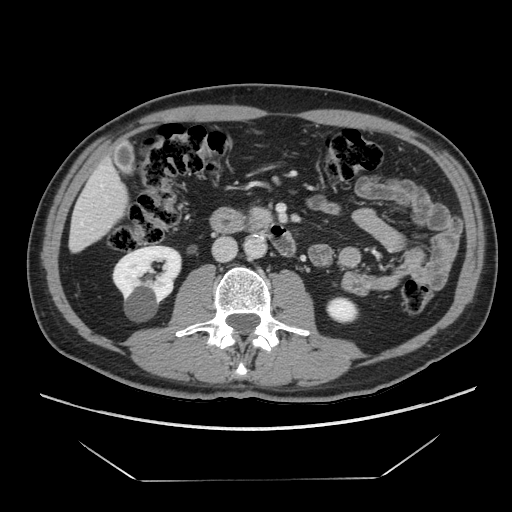 CT scan slice
<segmentation>
  <pancreas>{"x1": 252, "y1": 209, "x2": 271, "y2": 221}</pancreas>
</segmentation>